FLAIR MR.
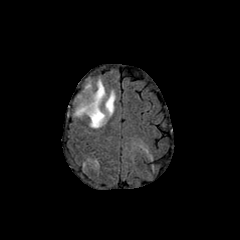
T1-weighted magnetic resonance.
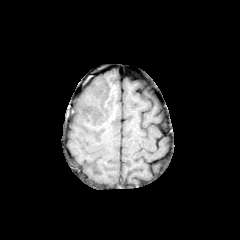
Post-contrast T1-weighted MRI.
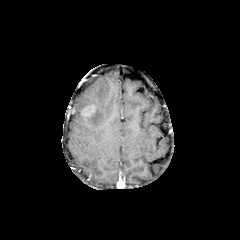
T2-weighted MR.
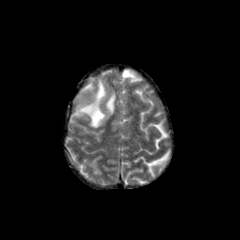
Brain; Image size 240x240
Edema: <bbox>74, 79, 115, 127</bbox>.
Enhancing tumor: <bbox>80, 105, 95, 117</bbox>.